Computed tomography | Abdomen

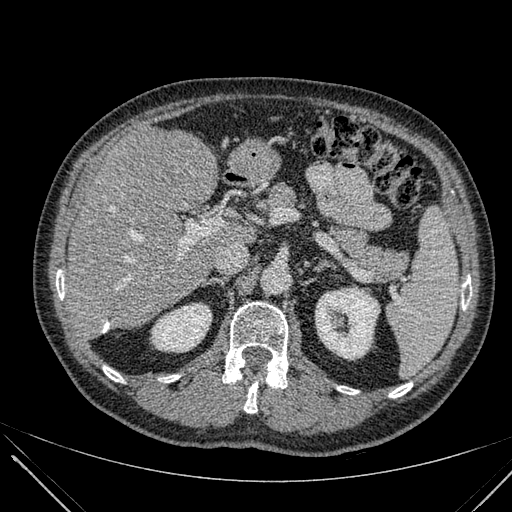 2 liver regions are bounded by [228, 138, 279, 184], [67, 126, 255, 338]. 2 kidney regions are bounded by [152, 304, 211, 351], [315, 288, 379, 359].